FLAIR MR.
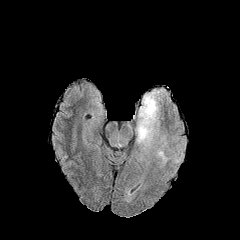
T1-weighted MR image.
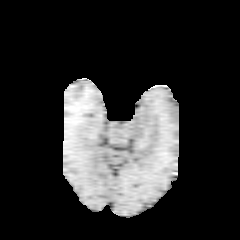
Post-contrast T1-weighted MRI.
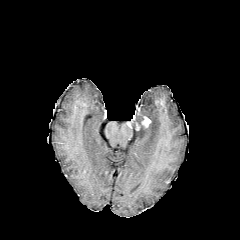
T2-weighted MR.
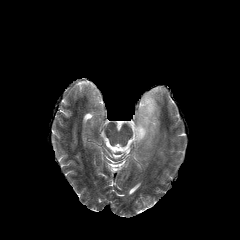
Annotated regions:
• edema: <box>135,88,167,150</box>, <box>156,142,168,164</box>
• non-enhancing tumor core: <box>135,116,143,132</box>
• enhancing tumor: <box>130,107,151,130</box>